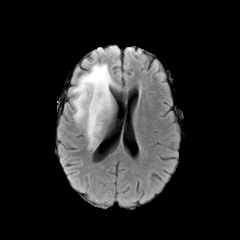
FLAIR MR image.
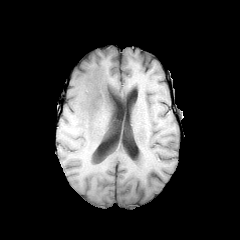
T1-weighted MR.
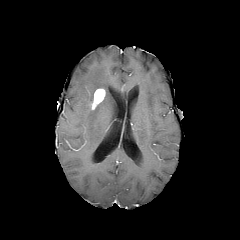
Post-contrast T1-weighted MR image.
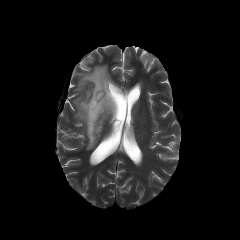
T2-weighted MR.
Edema: bounding box 71 61 118 148.
Enhancing tumor: bounding box 88 88 105 109.
Non-enhancing tumor core: bounding box 101 86 112 103, 86 92 95 111.